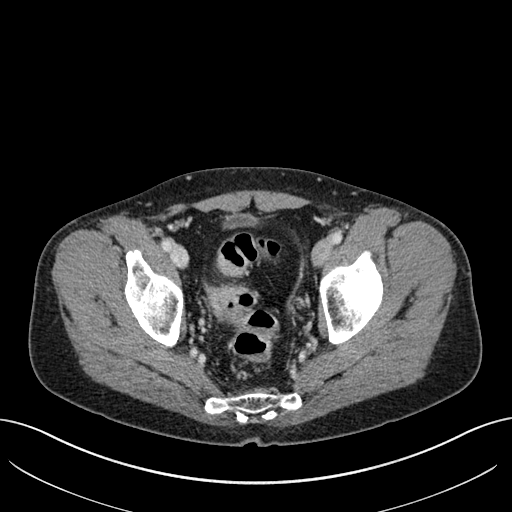 512x512 px; Computed tomography
<segmentation>
  <colon_tumor>207 287 247 321, 217 254 246 276, 235 247 248 264</colon_tumor>
</segmentation>